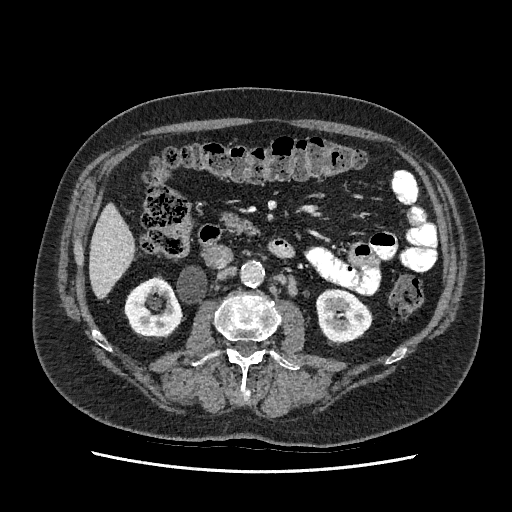
CT slice, 512x512 px
Segmented structures:
* liver: bbox=[90, 204, 134, 297]
* kidney: bbox=[317, 290, 371, 341]; bbox=[125, 279, 181, 335]